512x512. Abdomen. CT slice. 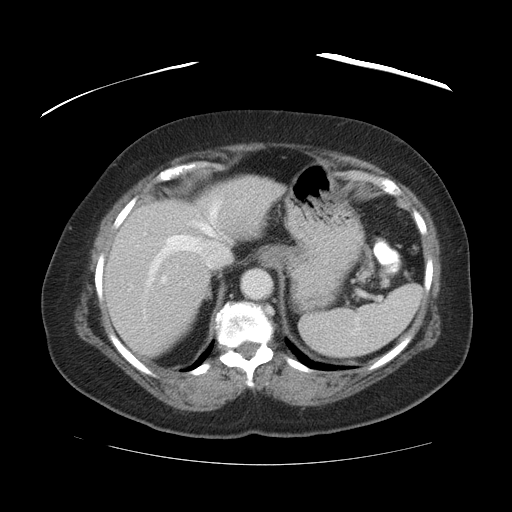 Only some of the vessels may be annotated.
4 hepatic vessel regions are bounded by box(143, 309, 145, 311); box(148, 224, 228, 284); box(209, 201, 217, 226); box(162, 277, 165, 282).